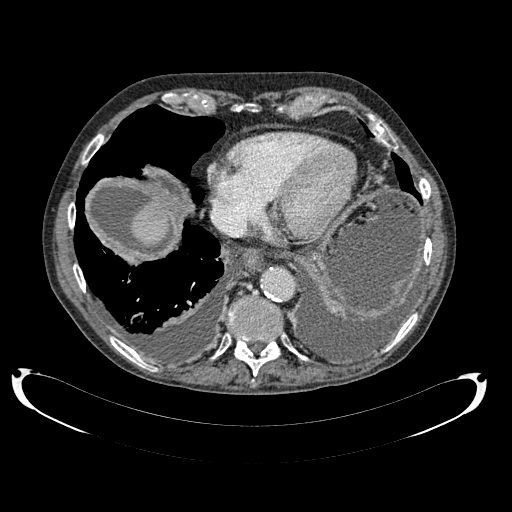
Image size 512x512, CT slice

Liver = x1=131, y1=196, x2=169, y2=243.